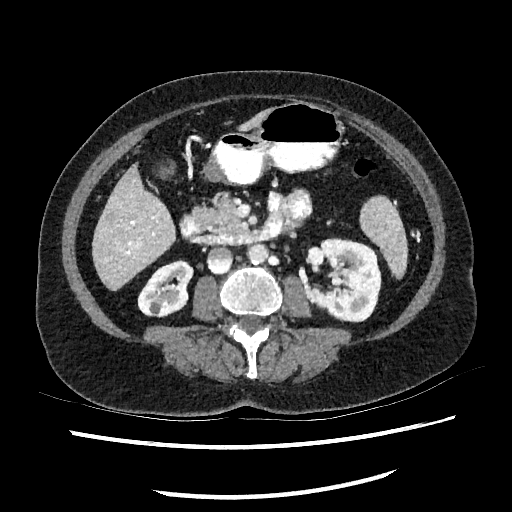 512x512. Computed tomography.

2 liver regions are bounded by bbox=[241, 111, 268, 129]; bbox=[92, 166, 173, 289]. 2 kidney regions are bounded by bbox=[138, 261, 192, 315]; bbox=[309, 240, 380, 320].